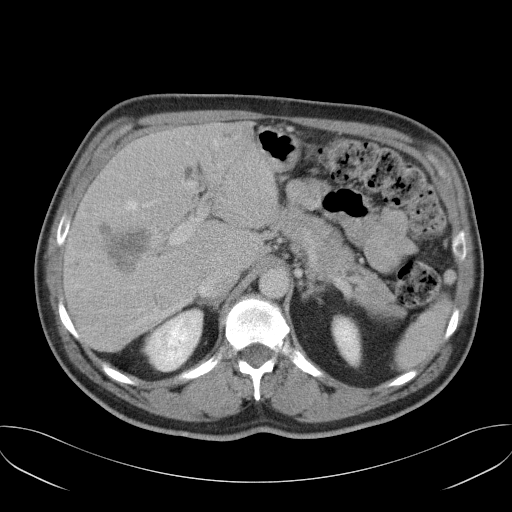 Computed tomography; Liver
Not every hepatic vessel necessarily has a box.
Annotated regions:
• hepatic vessel: [170, 225, 191, 243], [176, 303, 181, 307], [126, 201, 136, 209], [220, 198, 223, 201], [182, 181, 195, 187], [190, 211, 203, 221], [199, 279, 213, 294], [151, 310, 168, 317]
• liver tumor: [101, 225, 151, 273]